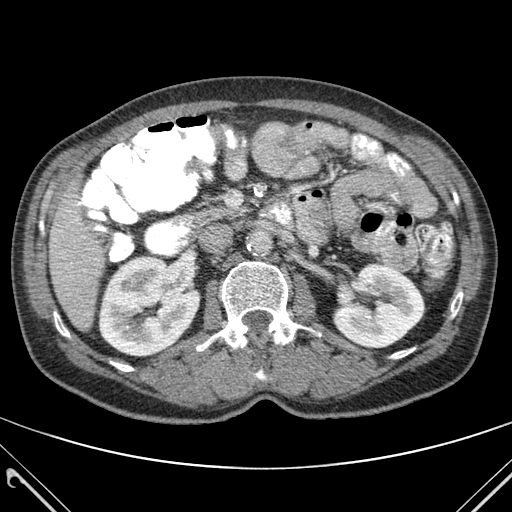

512x512 px. CT scan slice.
{"liver": ["(49, 180, 105, 325)"], "kidney": ["(335, 265, 423, 347)", "(100, 257, 198, 355)"], "bone": ["(110, 361, 133, 371)", "(451, 292, 462, 316)", "(391, 348, 414, 358)", "(54, 312, 69, 336)", "(196, 262, 306, 350)"]}